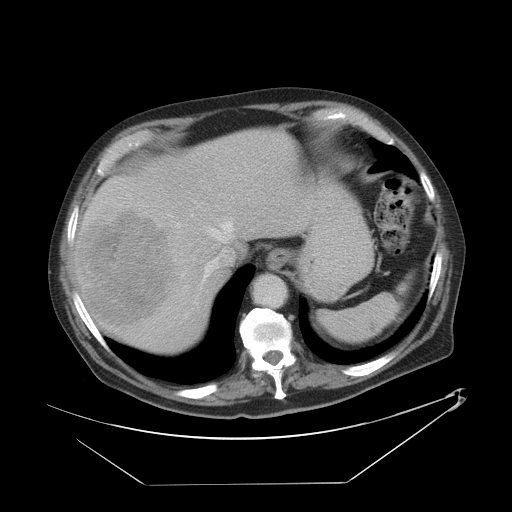
CT image. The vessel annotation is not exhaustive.
liver_tumor:
  - 78,212,175,326
hepatic_vessel:
  - 207,217,233,242
  - 194,301,196,303
  - 202,258,218,281
  - 176,223,179,226
  - 168,214,171,216